Slice index 71; Head
FLAIR MR image.
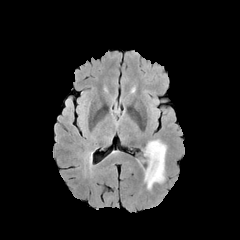
T1-weighted MRI.
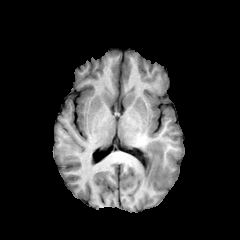
Post-contrast T1-weighted MRI.
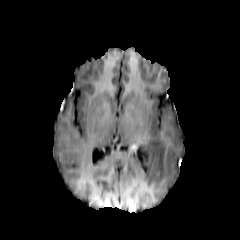
T2-weighted magnetic resonance.
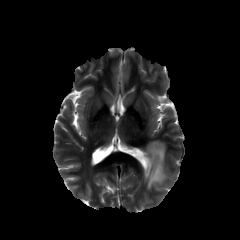
The edema lies within [x1=141, y1=139, x2=166, y2=189].